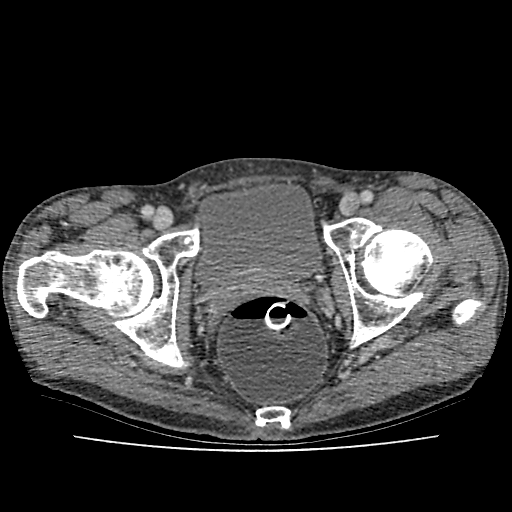 Image size 512x512, CT scan slice, Pelvis
{
  "urinary_bladder": [
    {"x1": 193, "y1": 178, "x2": 322, "y2": 301}
  ]
}